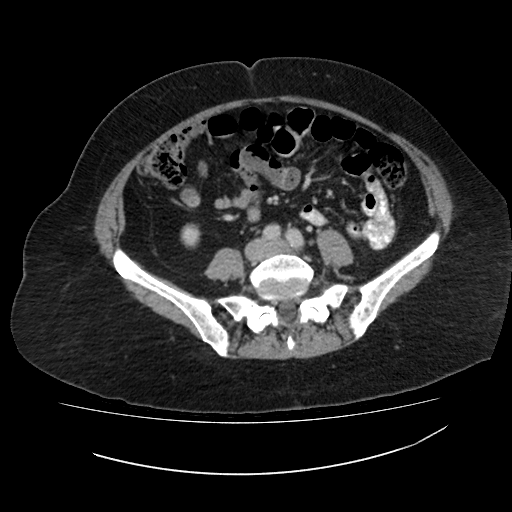
Abdomen | Computed tomography
kidney:
  - 181:225:199:245